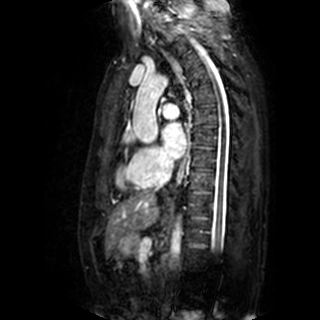
MR image; 320x320 px
Left atrium: bounding box x1=161 y1=122 x2=186 y2=159.